CT, Image size 512x512, Slice 76/134 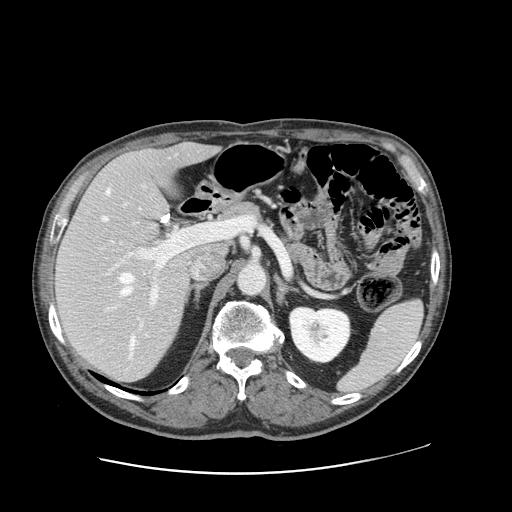

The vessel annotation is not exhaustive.
hepatic vessel: x1=151 y1=285 x2=157 y2=304, x1=122 y1=287 x2=131 y2=294, x1=107 y1=189 x2=110 y2=193, x1=102 y1=216 x2=107 y2=220, x1=139 y1=248 x2=144 y2=255, x1=120 y1=273 x2=133 y2=283, x1=129 y1=337 x2=134 y2=358